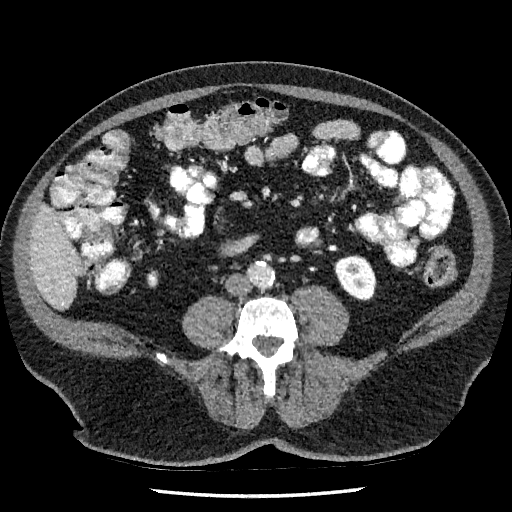 CT scan slice
Kidney: box(336, 257, 374, 299); box(149, 275, 155, 284).
Liver: box(29, 205, 80, 309).